MRI slice 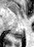
Posterior hippocampus: left=13, top=30, right=24, bottom=38.